Liver. CT image.

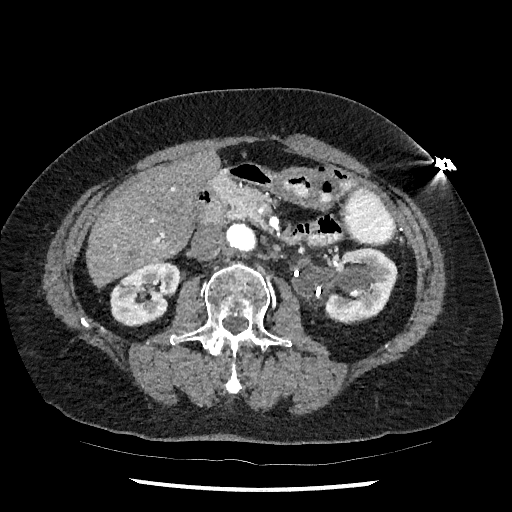 liver: <box>87,150,220,287</box> | kidney: <box>111,262,179,325</box>, <box>326,248,396,322</box>